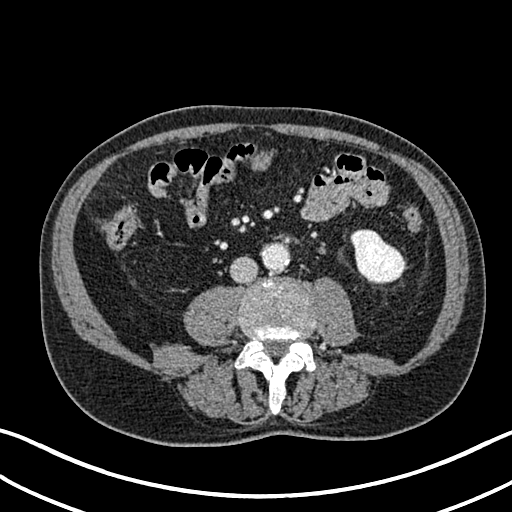

Abdomen; CT
The kidney is bounded by 351, 230, 404, 282.